512x512. Computed tomography. Field of view 700 mm wide, 3.27 mm slice spacing. Abdomen. 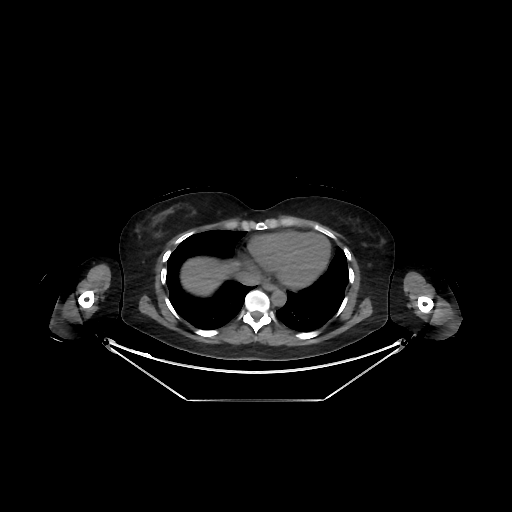

Annotated regions:
- liver: (181, 257, 242, 295)